Slice 103/155, Head
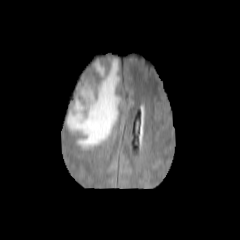
FLAIR MR.
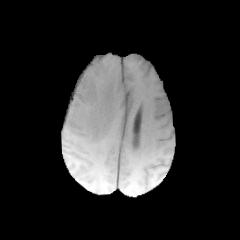
T1-weighted MR image.
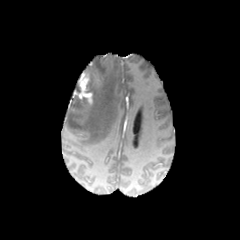
Same slice, post-contrast T1-weighted MRI.
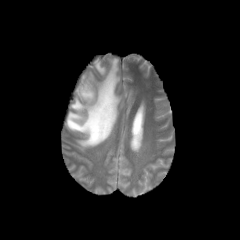
T2-weighted MR.
Non-enhancing tumor core: bounding box (x1=76, y1=65, x2=102, y2=109).
Enhancing tumor: bounding box (x1=77, y1=71, x2=93, y2=103).
Edema: bounding box (x1=66, y1=58, x2=121, y2=148).